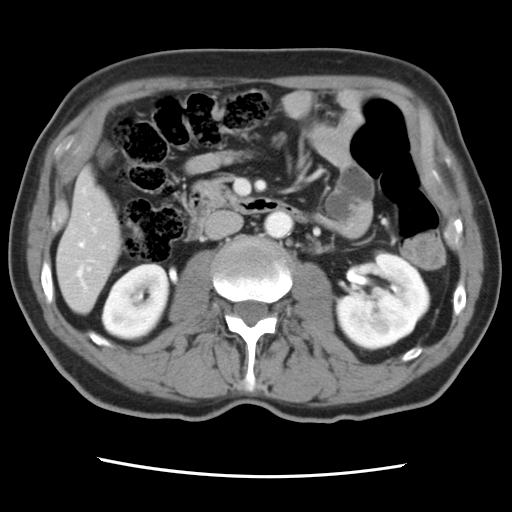
Liver, 512x512 px, Computed tomography
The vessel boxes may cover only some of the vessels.
5 hepatic vessel regions are bounded by l=77, t=267, r=90, b=288; l=90, t=260, r=92, b=261; l=83, t=190, r=84, b=192; l=93, t=229, r=96, b=231; l=80, t=242, r=83, b=246.